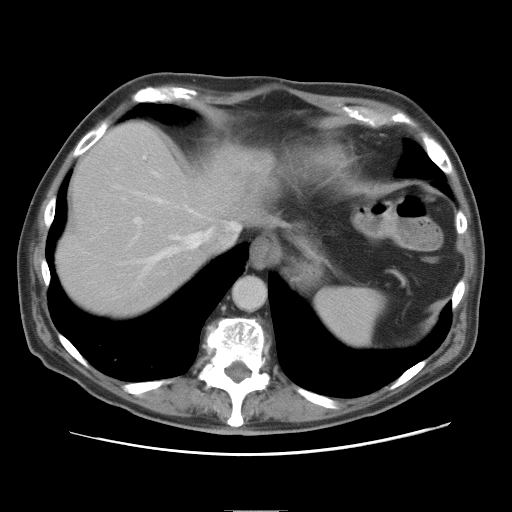 Abdomen, CT scan slice
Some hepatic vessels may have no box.
7 hepatic vessel regions are bounded by (135,217,142,225), (153,198,161,201), (144,157,145,158), (154,172,157,174), (137,249,177,266), (230,222,240,228), (172,233,201,248).